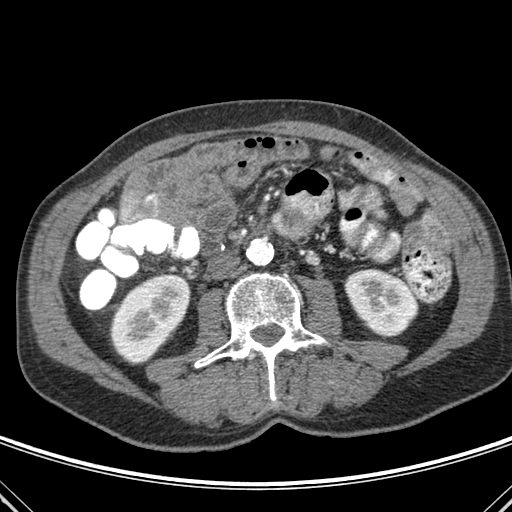
CT scan slice
Segmented structures:
• bone: (194,273,327,401)
• kidney: (346,270,416,335), (112,275,189,361)